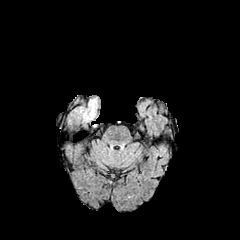
FLAIR MRI.
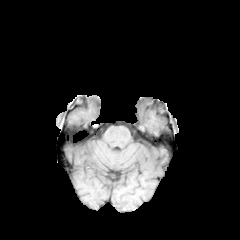
T1-weighted magnetic resonance of the same slice.
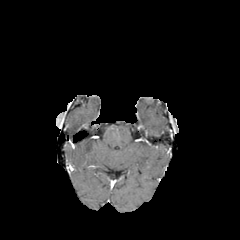
Post-contrast T1-weighted magnetic resonance.
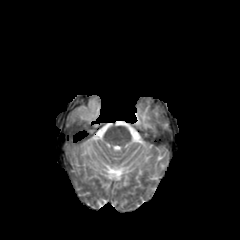
T2-weighted MR of the same slice.
240x240 px
<segmentation>
  <edema>82,99,99,122</edema>
</segmentation>